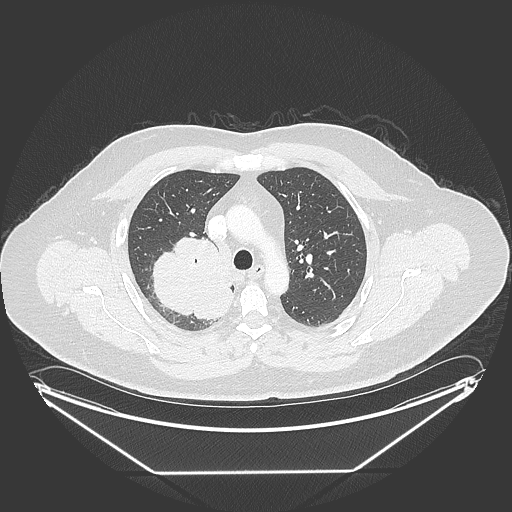

Image size 512x512. CT image. Thorax.

Lung tumor = (left=153, top=238, right=232, bottom=318).